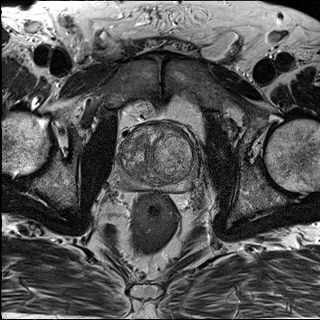
T2-weighted MR.
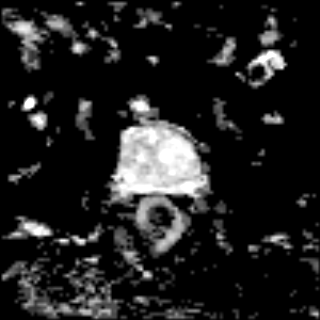
Same slice, ADC MRI.
320x320, Pelvis
Prostate peripheral zone = (x1=117, y1=146, x2=196, y2=189).
Prostate transition zone = (x1=118, y1=127, x2=194, y2=184).